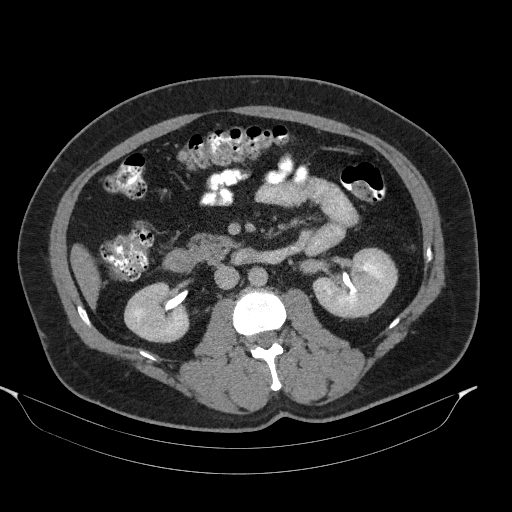
Computed tomography

pancreas: bbox=[189, 233, 232, 265]